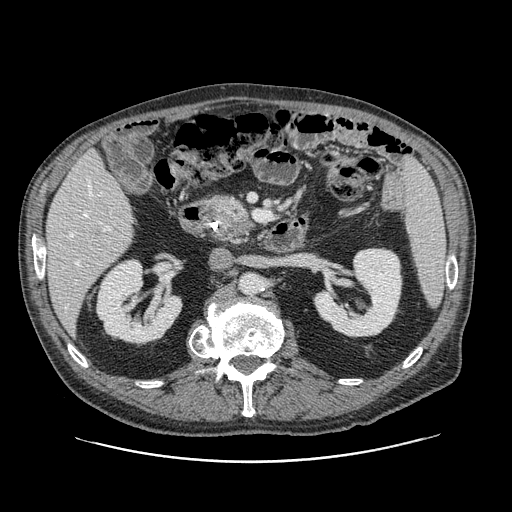
CT
{
  "pancreas": [
    "214, 197, 251, 236"
  ]
}